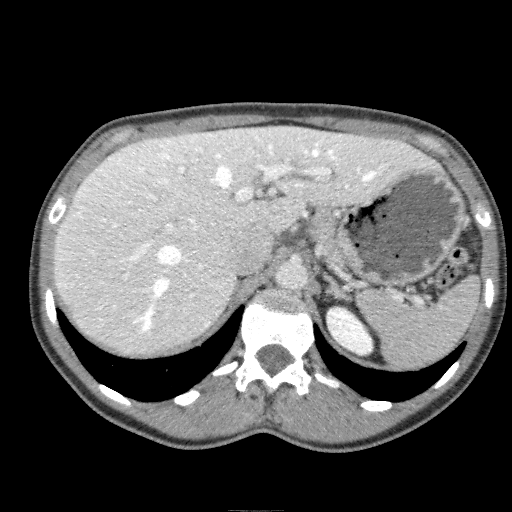 Image size 512x512, Liver, CT slice
{"kidney": ["rect(327, 308, 371, 354)"], "liver": ["rect(53, 125, 442, 354)"]}